FLAIR MRI.
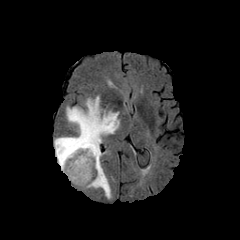
T1-weighted MRI.
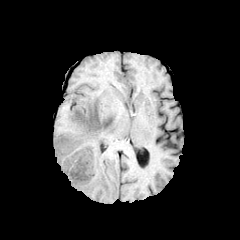
Post-contrast T1-weighted magnetic resonance.
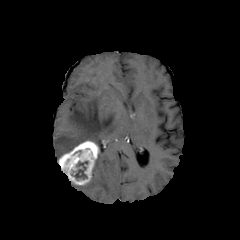
T2-weighted magnetic resonance.
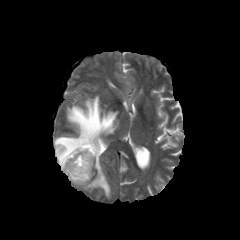
Head.
non-enhancing_tumor_core:
  - [x1=75, y1=169, x2=86, y2=178]
enhancing_tumor:
  - [x1=58, y1=141, x2=99, y2=186]
edema:
  - [x1=82, y1=151, x2=112, y2=198]
  - [x1=54, y1=96, x2=119, y2=160]